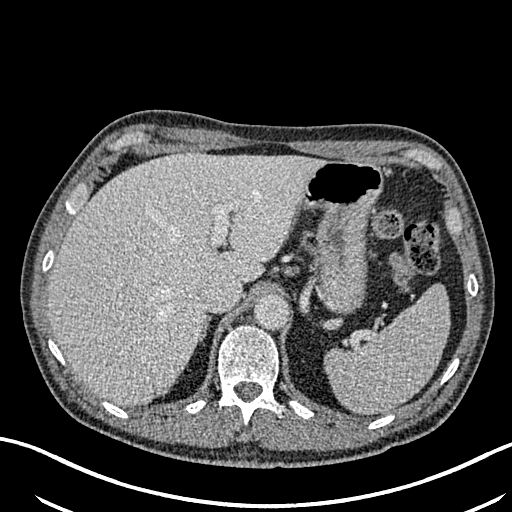
Computed tomography
Liver at 49,154,325,405.